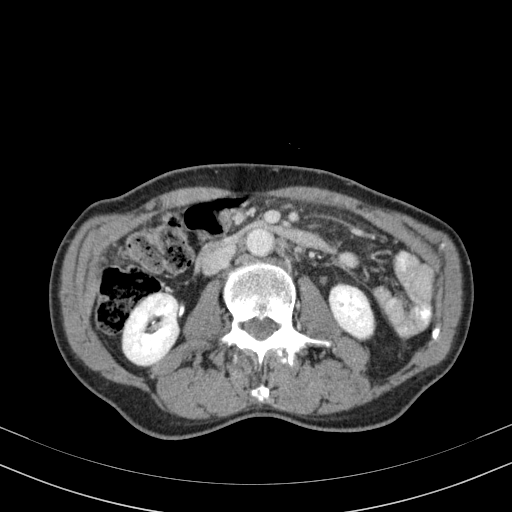 CT image

<segmentation>
  <kidney>(330,286,372,337), (123,293,177,364)</kidney>
</segmentation>